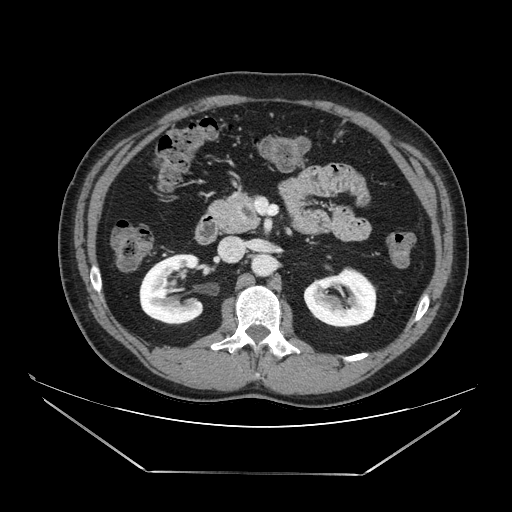

Image size 512x512. CT image. Abdomen. Pancreas = 209 192 258 233.